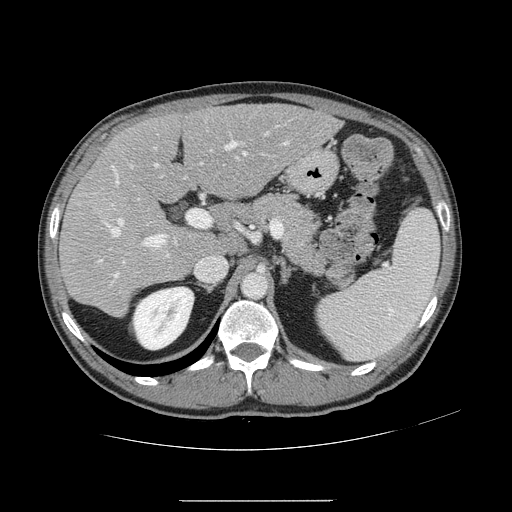 Liver; CT
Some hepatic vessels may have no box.
The most prominent 15 hepatic vessel regions (of 16) are bounded by box=[111, 218, 123, 236]; box=[243, 152, 245, 155]; box=[130, 165, 132, 167]; box=[97, 259, 101, 262]; box=[175, 240, 177, 245]; box=[111, 165, 119, 184]; box=[111, 280, 114, 284]; box=[265, 132, 267, 134]; box=[143, 235, 165, 249]; box=[187, 210, 204, 227]; box=[155, 164, 157, 166]; box=[112, 273, 118, 278]; box=[166, 253, 168, 255]; box=[284, 142, 288, 144]; box=[225, 140, 238, 148].